Image width 469 mm | CT scan slice 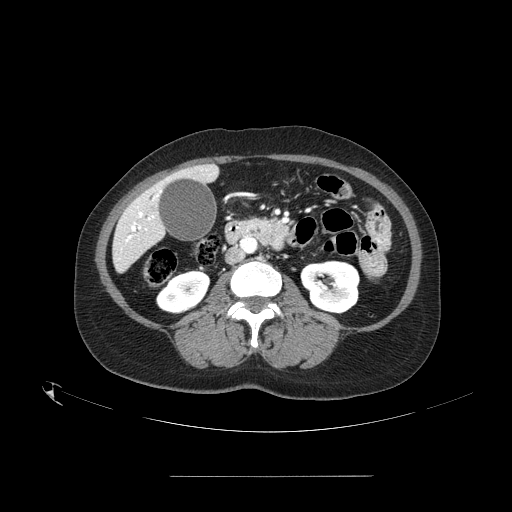 pancreas: bbox=[243, 217, 273, 245]